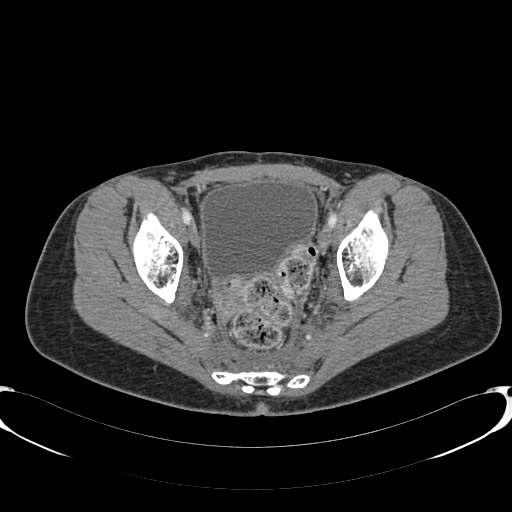 Lower abdomen | 512x512 | CT slice

<segmentation>
  <urinary_bladder>(203,182,314,278)</urinary_bladder>
</segmentation>